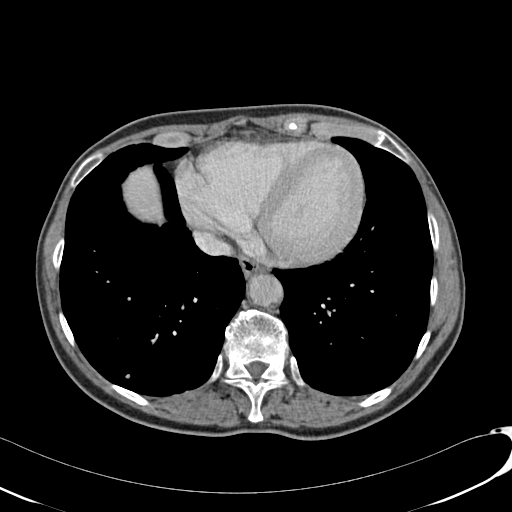 Abdomen; 512x512; Computed tomography
Segmented structures:
• liver: 125, 169, 159, 218